512x512; CT slice; Slice index 312 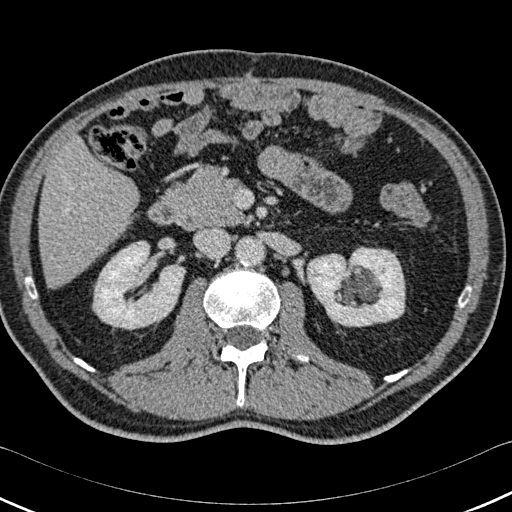 7 bone regions are located at bbox=[203, 269, 280, 330]; bbox=[384, 370, 406, 381]; bbox=[296, 354, 307, 361]; bbox=[26, 278, 36, 298]; bbox=[74, 358, 94, 371]; bbox=[221, 340, 267, 406]; bbox=[459, 287, 470, 306]. The liver is located at bbox=[39, 140, 138, 287]. 2 kidney regions are located at bbox=[93, 241, 184, 328]; bbox=[308, 248, 404, 325].